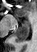

37x52 px; Magnetic resonance; Hippocampus
The anterior hippocampus is bounded by rect(25, 18, 28, 21). The posterior hippocampus is bounded by rect(15, 22, 30, 42).